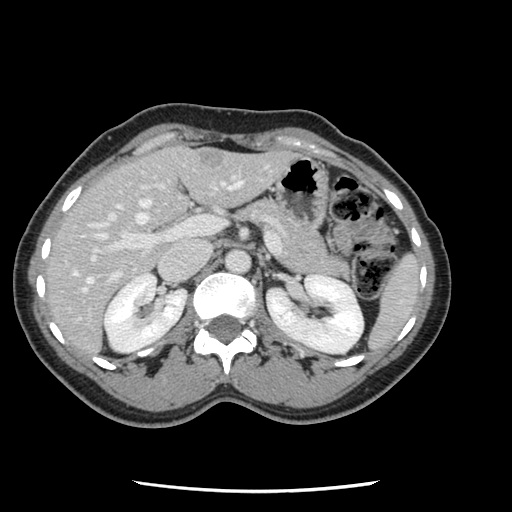
Computed tomography; Liver
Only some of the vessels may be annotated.
hepatic vessel: box=[73, 271, 76, 274]; box=[117, 205, 119, 206]; box=[96, 231, 105, 238]; box=[82, 286, 86, 291]; box=[86, 277, 92, 284]; box=[108, 214, 114, 219]; box=[136, 199, 149, 222]; box=[90, 223, 105, 227]; box=[111, 215, 224, 248]; box=[222, 176, 241, 188]; box=[92, 249, 96, 259]; box=[156, 183, 161, 186]; box=[110, 271, 119, 278] | liver tumor: box=[198, 154, 223, 167]